Slice 94/155.
FLAIR MRI.
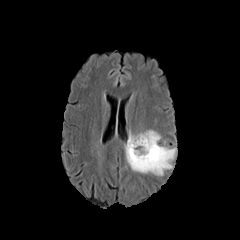
T1-weighted MR.
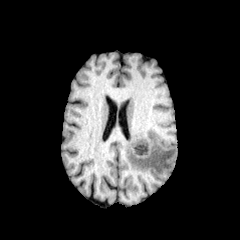
Post-contrast T1-weighted MRI.
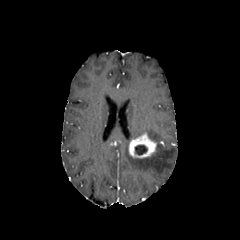
T2-weighted magnetic resonance.
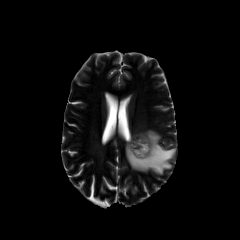
enhancing_tumor:
  - bbox=[129, 135, 157, 157]
edema:
  - bbox=[125, 129, 175, 174]
non-enhancing_tumor_core:
  - bbox=[135, 144, 147, 154]